CT. 512x512. Abdomen. 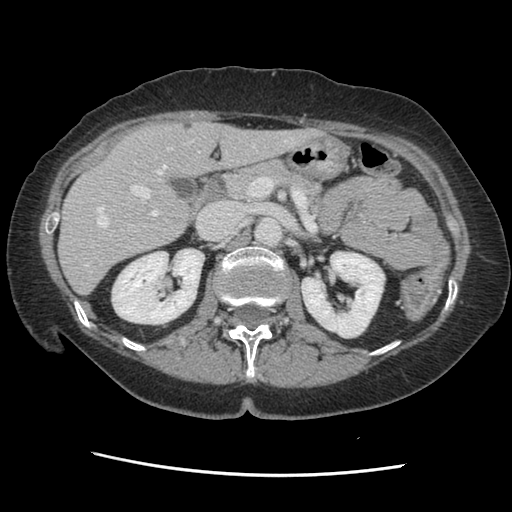

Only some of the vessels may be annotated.
{"hepatic_vessel": ["(151, 210, 157, 215)", "(97, 206, 108, 225)", "(86, 263, 88, 265)", "(187, 142, 189, 143)", "(168, 147, 171, 149)", "(130, 185, 149, 201)", "(157, 165, 165, 173)", "(252, 145, 255, 147)"], "liver_tumor": ["(183, 121, 192, 130)"]}